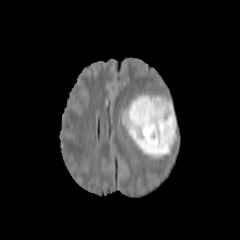
FLAIR MR.
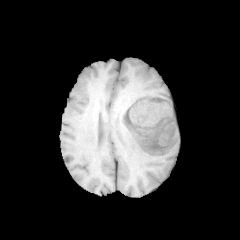
T1-weighted magnetic resonance.
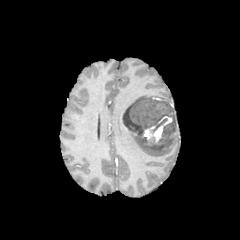
Post-contrast T1-weighted MRI.
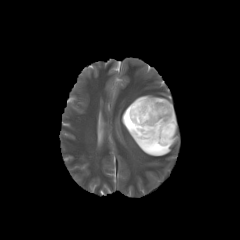
T2-weighted magnetic resonance of the same slice.
Head
Non-enhancing tumor core = 123:97:177:145.
Enhancing tumor = 142:115:172:144.
Edema = 125:94:173:111, 124:124:178:157.